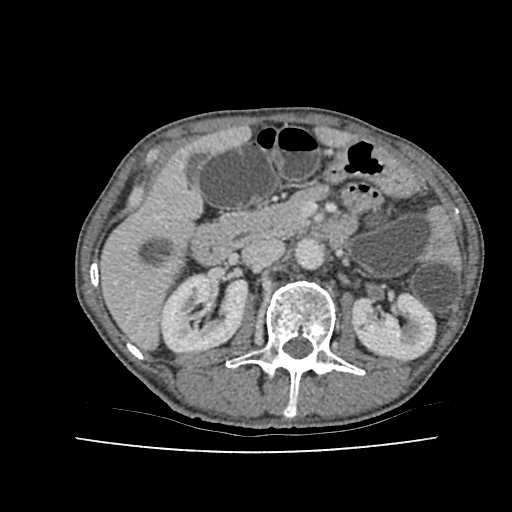
Computed tomography. Liver.

Kidney: <box>353,294,434,359</box>, <box>162,275,246,351</box>.
Liver: <box>324,131,348,144</box>, <box>101,157,199,345</box>, <box>198,130,247,151</box>.